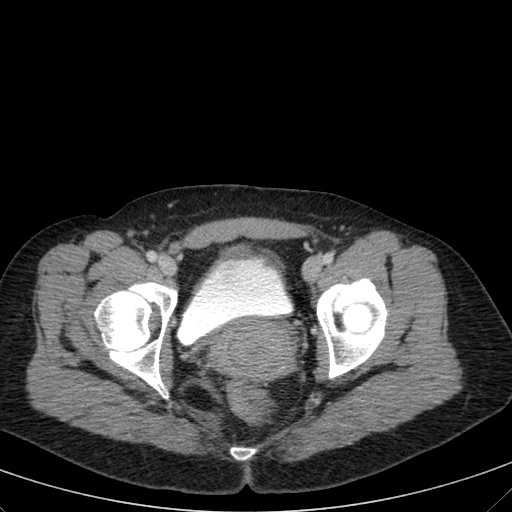

CT image; Pelvis; Image size 512x512
urinary bladder: (left=178, top=260, right=291, bottom=343)